T2-weighted MRI.
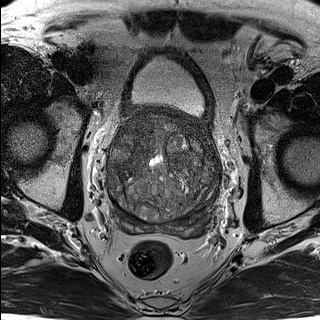
ADC MR.
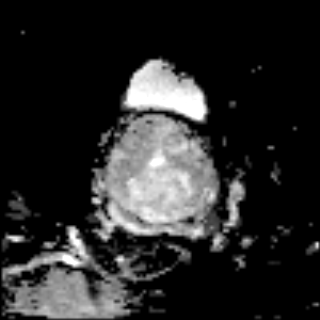
Prostate peripheral zone = x1=176 y1=211 x2=203 y2=221.
Prostate transition zone = x1=111 y1=116 x2=218 y2=221.